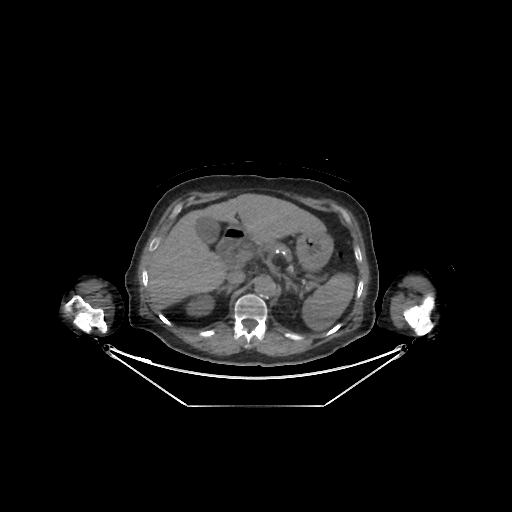

CT slice, Abdomen
liver: box=[147, 194, 324, 312] | bone: box=[66, 296, 106, 332]; box=[327, 324, 340, 335]; box=[357, 281, 362, 297]; box=[404, 296, 434, 335]; box=[159, 314, 170, 324]; box=[143, 271, 147, 285]; box=[200, 331, 213, 336]; box=[234, 294, 266, 342] | kidney: box=[186, 292, 213, 315]